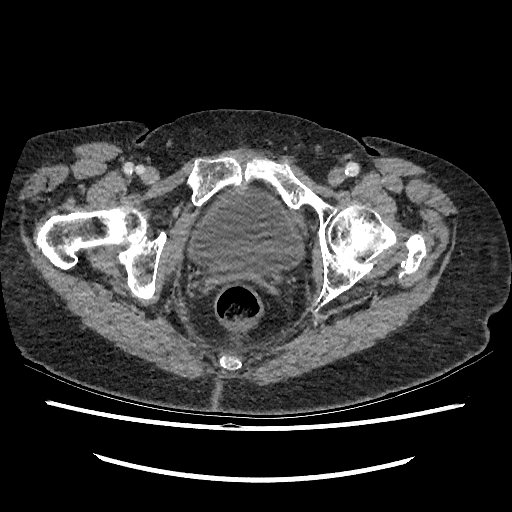 Lower abdomen, CT slice
Urinary bladder = bbox=[184, 185, 305, 286].